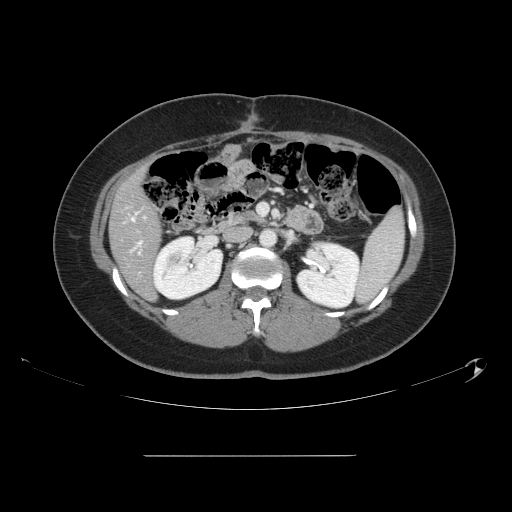 512x512 | Computed tomography
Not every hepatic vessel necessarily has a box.
<segmentation>
  <hepatic_vessel>[x1=136, y1=241, x2=141, y2=247], [x1=131, y1=217, x2=134, y2=220], [x1=138, y1=252, x2=140, y2=253]</hepatic_vessel>
</segmentation>